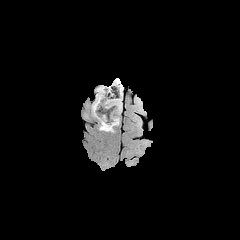
FLAIR MRI.
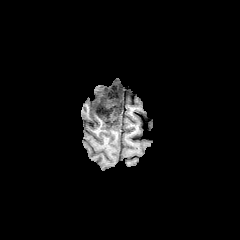
T1-weighted MRI.
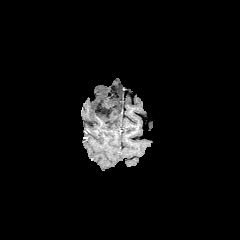
Post-contrast T1-weighted MRI.
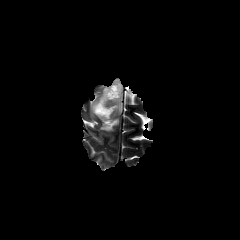
T2-weighted MR image.
Brain
Annotated regions:
• edema: [x1=86, y1=80, x2=122, y2=131]
• non-enhancing tumor core: [x1=100, y1=118, x2=117, y2=130], [x1=94, y1=96, x2=109, y2=117]